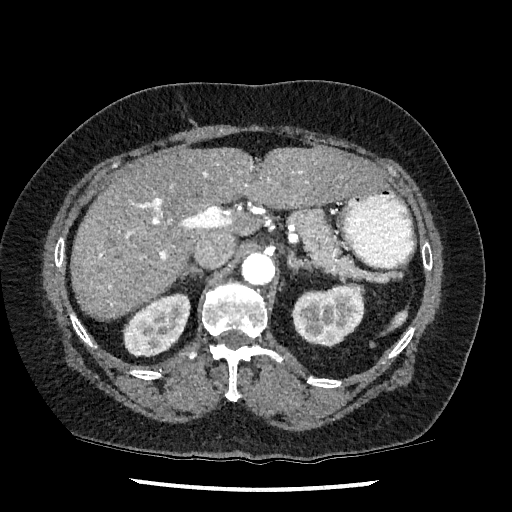
512x512; CT image
<segmentation>
  <liver>bbox=[71, 147, 385, 318]</liver>
  <kidney>bbox=[293, 285, 363, 345]; bbox=[124, 294, 189, 355]</kidney>
</segmentation>